Brain
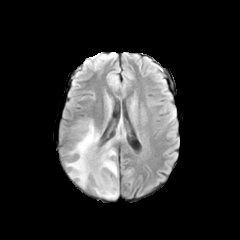
FLAIR MR.
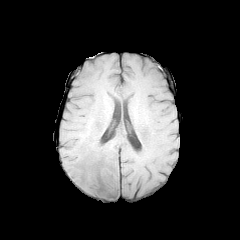
T1-weighted MR of the same slice.
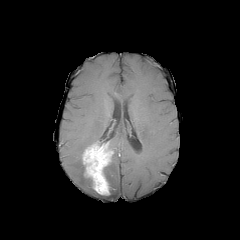
Post-contrast T1-weighted magnetic resonance of the same slice.
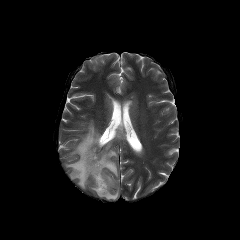
Same slice, T2-weighted MRI.
Findings:
* enhancing tumor: l=82, t=146, r=111, b=194
* edema: l=66, t=120, r=100, b=187; l=98, t=119, r=125, b=199